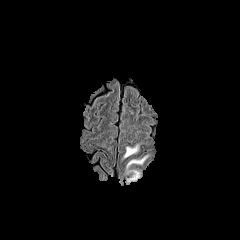
FLAIR MR.
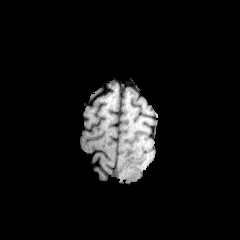
Same slice, T1-weighted MR image.
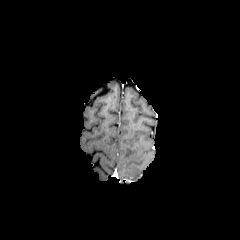
Post-contrast T1-weighted MR image.
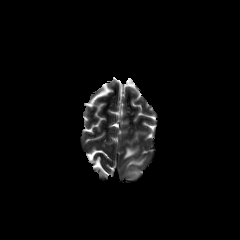
T2-weighted magnetic resonance.
240x240 px
Edema = {"x1": 122, "y1": 145, "x2": 139, "y2": 159}, {"x1": 125, "y1": 155, "x2": 148, "y2": 184}.